512x512 px. Abdomen. Slice index 335. CT image.

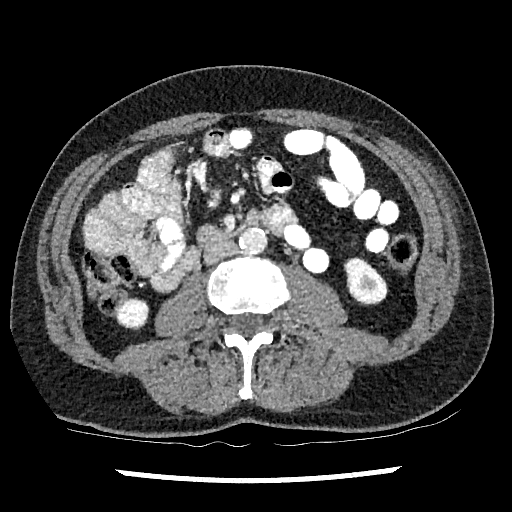
Kidney: 118,300,147,325; 346,259,386,302.